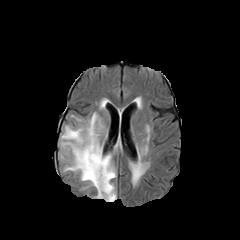
FLAIR magnetic resonance.
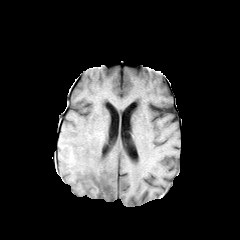
T1-weighted MR.
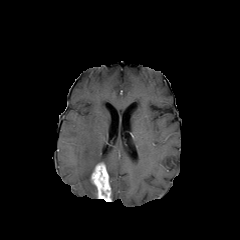
Post-contrast T1-weighted MR image of the same slice.
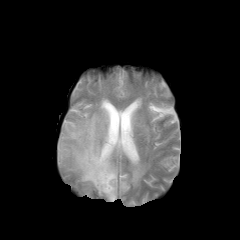
Same slice, T2-weighted MRI.
4 edema regions are located at <bbox>111, 181, 116, 199</bbox>, <bbox>100, 98, 109, 109</bbox>, <bbox>132, 164, 142, 180</bbox>, <bbox>58, 112, 116, 197</bbox>. The enhancing tumor is bounded by <bbox>90, 163, 111, 201</bbox>.